Field of view 383 mm wide, 1.50 mm slice spacing | CT scan slice | Abdomen 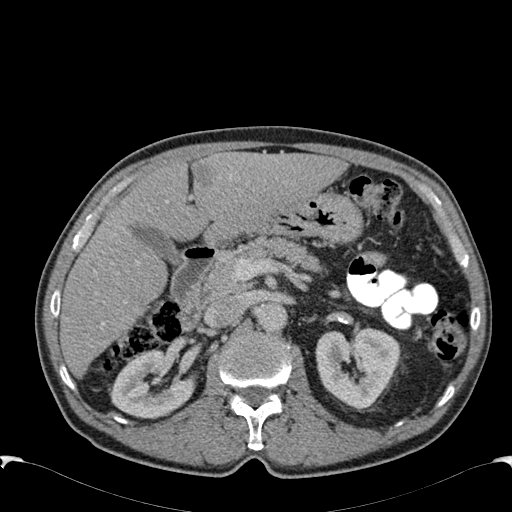 focal liver lesion: [196,164,215,185] | kidney: [180,356,192,372], [316,328,399,408], [111,349,193,417] | liver: [59,152,346,376]